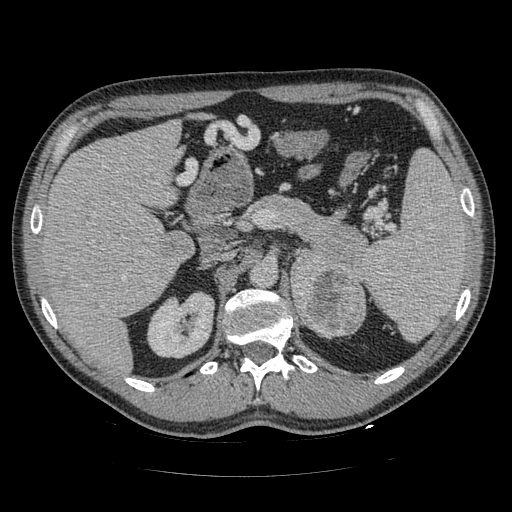 Computed tomography

Pancreatic tumor at 291, 252, 366, 336.
Pancreas at 254, 196, 365, 287.